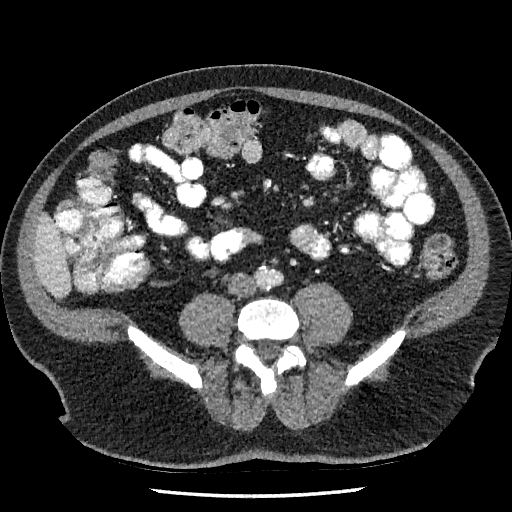

512x512 px. CT.

• liver: x1=35 y1=214 x2=70 y2=295